Chest, Field of view 500x500 mm, Slice index 149, CT slice

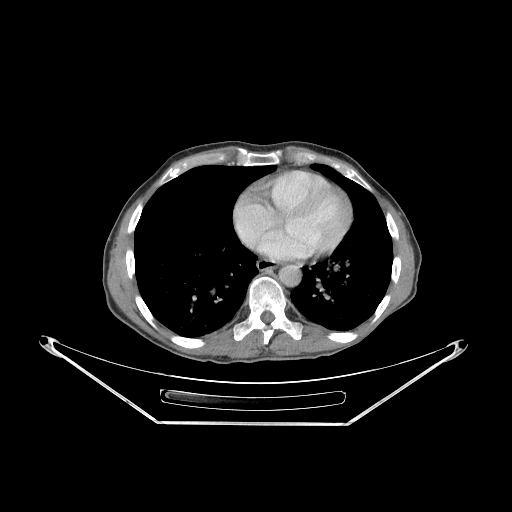
lung:
  - region(134, 165, 273, 336)
  - region(291, 165, 392, 330)
bone:
  - region(128, 204, 141, 232)
  - region(392, 257, 400, 282)
  - region(245, 153, 278, 165)
  - region(234, 277, 300, 343)
  - region(126, 250, 134, 277)
  - region(171, 337, 203, 347)
  - region(328, 333, 356, 342)
  - region(164, 168, 178, 177)
  - region(347, 170, 355, 178)
  - region(136, 297, 154, 326)
  - region(373, 296, 389, 321)
  - region(387, 213, 398, 238)